Slice 104 of 155 | Image size 240x240
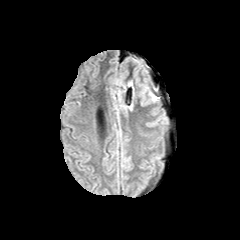
FLAIR magnetic resonance.
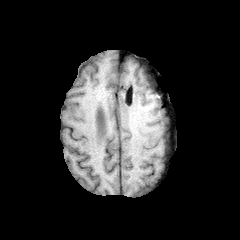
T1-weighted MRI of the same slice.
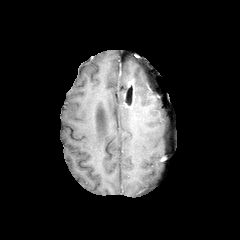
Post-contrast T1-weighted magnetic resonance of the same slice.
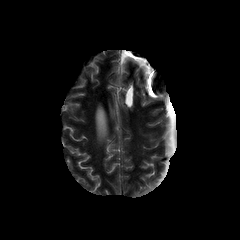
T2-weighted MR of the same slice.
{
  "edema": [
    "140:84:156:104"
  ]
}